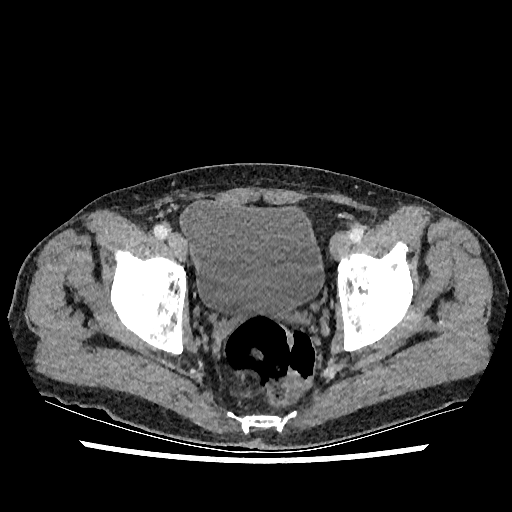 CT. urinary_bladder:
  - bbox(181, 200, 324, 332)